Liver. Computed tomography. Slice index 34. 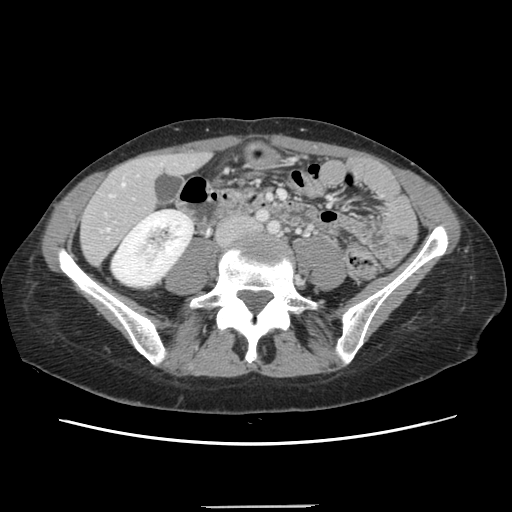 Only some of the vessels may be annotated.
Hepatic vessel: bounding box 106, 228, 108, 230; 122, 183, 124, 185; 109, 195, 113, 196.